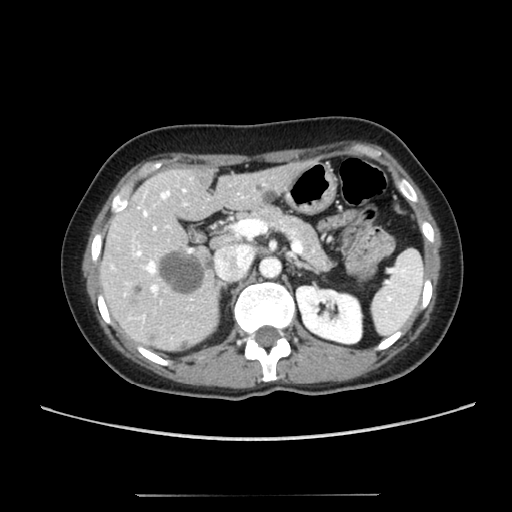 CT scan slice
The kidney is located at x1=296, y1=287, x2=361, y2=342. The liver is at x1=99, y1=161, x2=309, y2=352. 8 hepatic lesion regions appear at x1=132, y1=281, x2=143, y2=294; x1=145, y1=330, x2=159, y2=341; x1=194, y1=168, x2=210, y2=186; x1=175, y1=340, x2=189, y2=351; x1=158, y1=246, x2=213, y2=294; x1=127, y1=296, x2=139, y2=306; x1=254, y1=183, x2=263, y2=191; x1=261, y1=188, x2=278, y2=203.